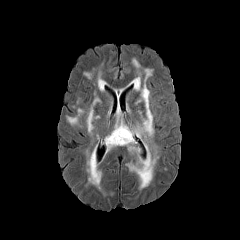
FLAIR MR.
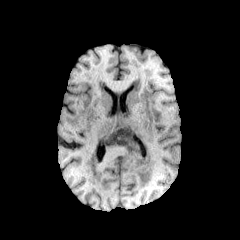
Same slice, T1-weighted MRI.
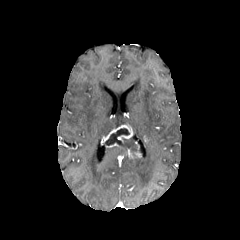
Same slice, post-contrast T1-weighted MR image.
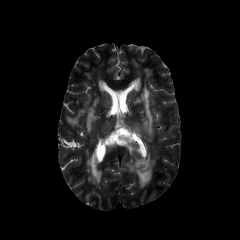
T2-weighted MR.
240x240 px
Edema: (66, 108, 83, 127), (129, 68, 154, 138), (86, 97, 100, 135), (132, 59, 139, 69), (97, 72, 105, 91), (85, 144, 101, 190), (125, 145, 158, 190).
Enhancing tumor: (103, 125, 133, 143).
Non-enhancing tumor core: (104, 128, 137, 151).